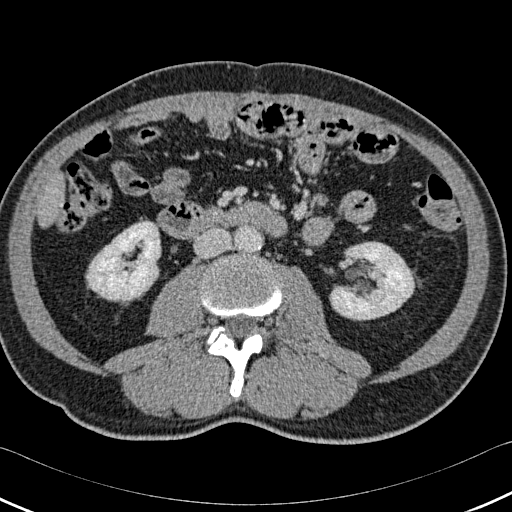 512x512 px, CT slice

Segmented structures:
- liver: region(36, 190, 64, 226); region(51, 178, 63, 183)
- kidney: region(87, 222, 160, 300); region(331, 242, 413, 319)
- bone: region(207, 327, 262, 397); region(201, 260, 281, 316)